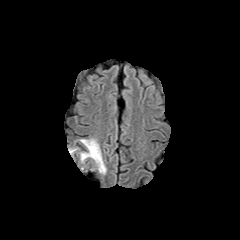
FLAIR MR.
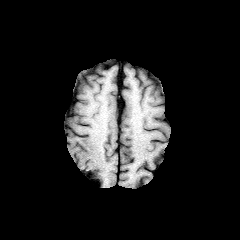
T1-weighted MRI of the same slice.
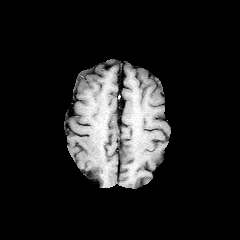
Post-contrast T1-weighted MR.
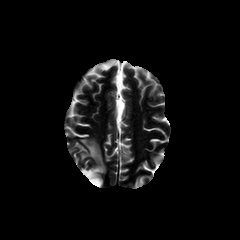
Same slice, T2-weighted MRI.
240x240; Brain
Edema: bounding box bbox(68, 136, 107, 174).